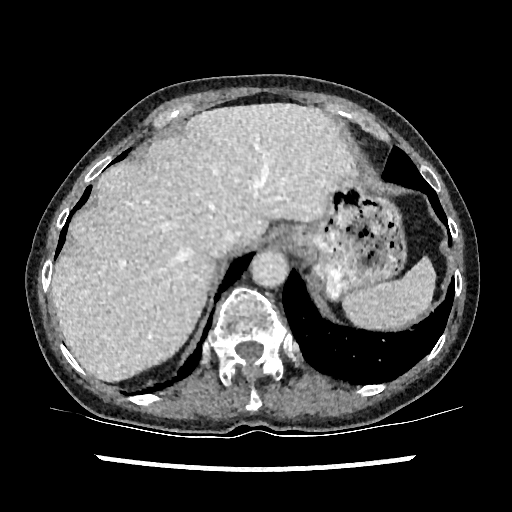
CT | 512x512 px
The liver lies within l=53, t=105, r=353, b=380.